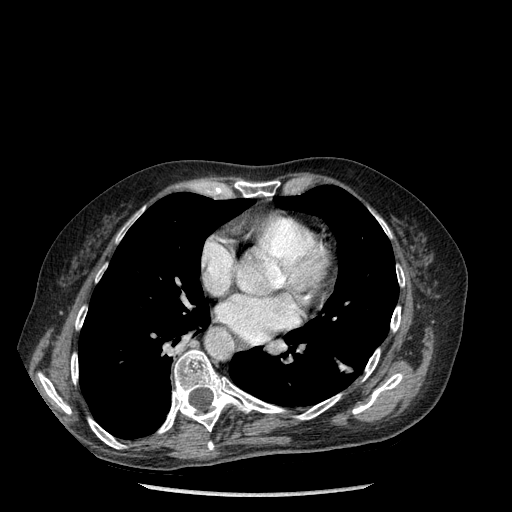
CT. Lung at [x1=229, y1=185, x2=398, y2=406], [x1=79, y1=192, x2=252, y2=439].
Bone at [x1=362, y1=349, x2=380, y2=381], [x1=75, y1=306, x2=87, y2=329], [x1=71, y1=353, x2=78, y2=384], [x1=352, y1=373, x2=402, y2=414], [x1=158, y1=349, x2=284, y2=433], [x1=295, y1=394, x2=341, y2=419], [x1=38, y1=373, x2=71, y2=414], [x1=116, y1=206, x2=145, y2=242], [x1=373, y1=213, x2=391, y2=237], [x1=234, y1=180, x2=280, y2=197], [x1=390, y1=306, x2=400, y2=332], [x1=396, y1=264, x2=404, y2=286], [x1=88, y1=418, x2=126, y2=449].